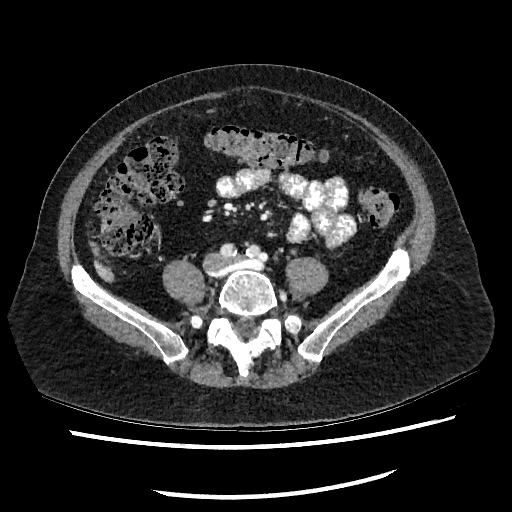
Liver. CT.
The liver appears at <bbox>94, 261, 112, 280</bbox>.